CT slice
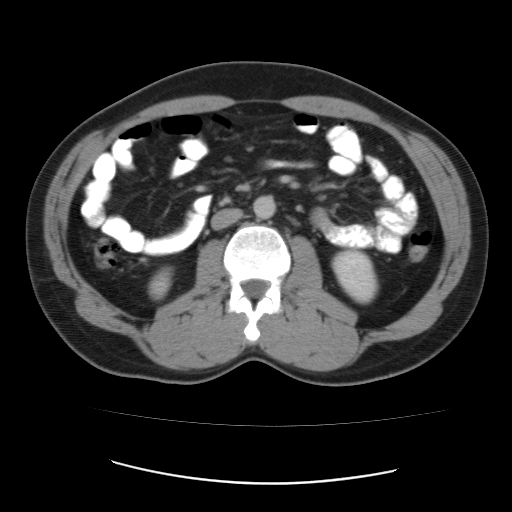

Colon tumor — l=409, t=246, r=428, b=262.